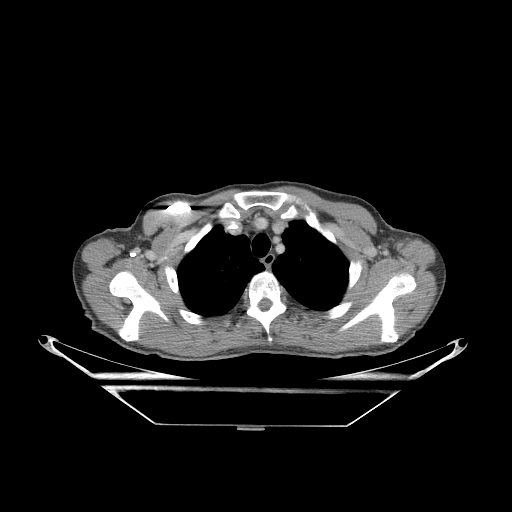
CT slice | Image size 512x512
2 lung regions are located at (177, 225, 263, 315), (272, 220, 348, 310). 11 bone regions are bounded by (281, 204, 318, 229), (185, 203, 239, 251), (109, 272, 167, 340), (180, 310, 200, 323), (330, 302, 350, 317), (234, 191, 292, 209), (340, 273, 415, 341), (245, 272, 285, 332), (164, 201, 190, 219), (350, 261, 361, 286), (165, 267, 177, 292).